Computed tomography

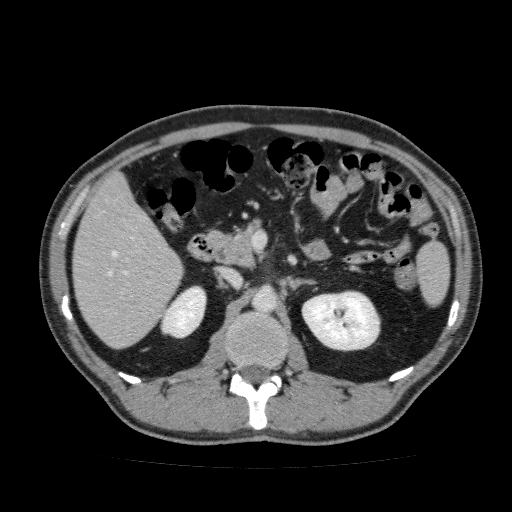

2 kidney regions appear at region(303, 292, 379, 349); region(162, 287, 205, 337). The liver appears at region(72, 170, 183, 348).